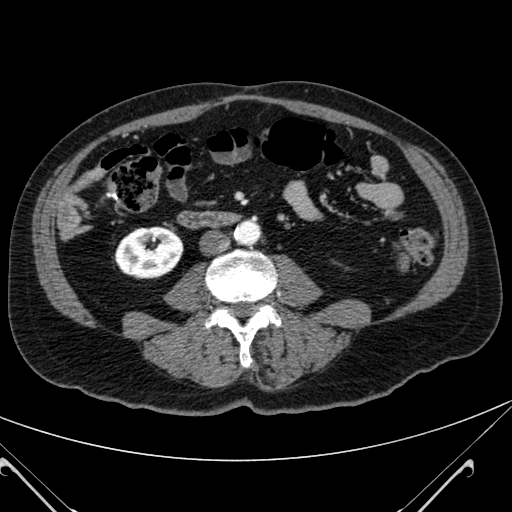

Abdomen; 512x512 px; Computed tomography

kidney: 116, 228, 182, 277